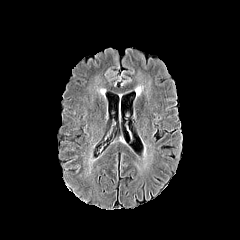
FLAIR magnetic resonance.
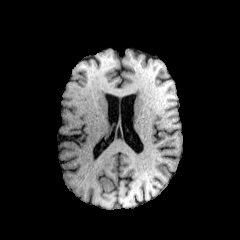
T1-weighted magnetic resonance of the same slice.
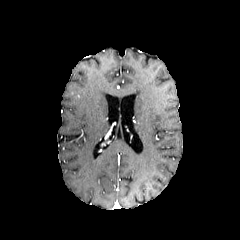
Post-contrast T1-weighted MR of the same slice.
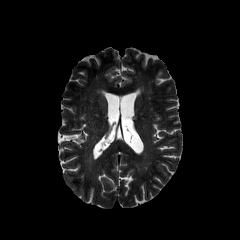
T2-weighted magnetic resonance.
The edema appears at [86,153,98,175].